Slice 438/896, Image size 512x512, CT, Abdomen 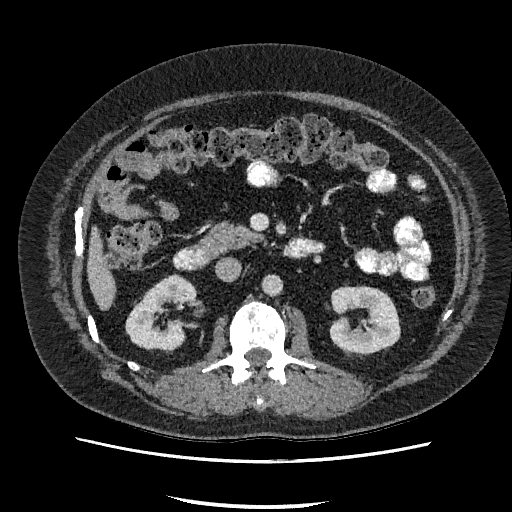 Liver: bounding box <bbox>88, 227, 115, 309</bbox>.
Kidney: bounding box <bbox>126, 276, 195, 348</bbox>, <bbox>330, 287, 399, 352</bbox>.